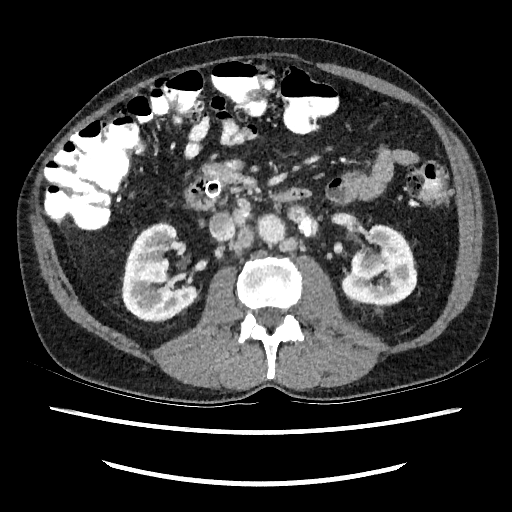

512x512, CT slice, Abdomen
Kidney = 123:224:195:322, 343:226:415:303.